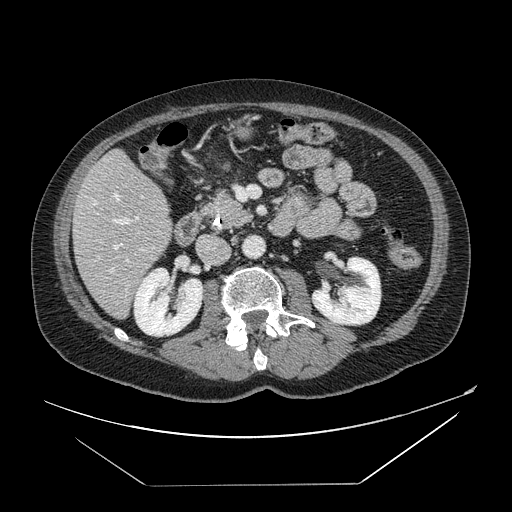 Abdomen. Computed tomography.

* pancreas: [x1=198, y1=191, x2=252, y2=232]
* pancreatic tumor: [x1=225, y1=201, x2=240, y2=214]